512x512. CT image.

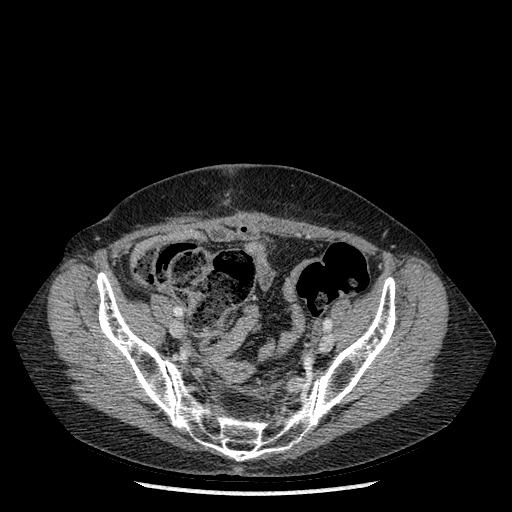

{
  "bone": [
    "(left=96, top=272, right=395, bottom=460)"
  ]
}